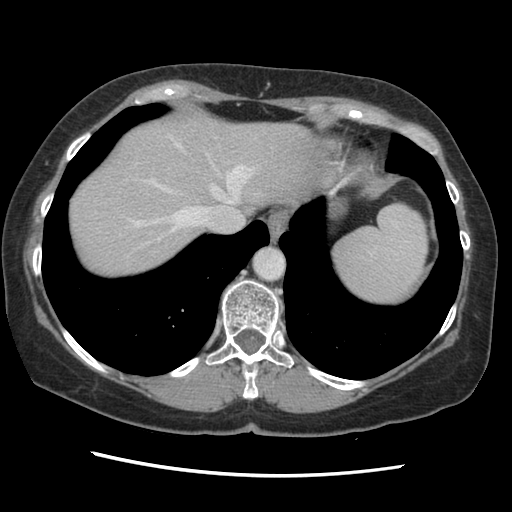

Abdomen, CT, 512x512 px
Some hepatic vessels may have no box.
hepatic vessel: <bbox>226, 165, 252, 202</bbox>, <bbox>171, 137, 182, 149</bbox>, <bbox>210, 186, 222, 198</bbox>, <bbox>141, 243, 147, 245</bbox>, <bbox>129, 218, 161, 226</bbox>, <bbox>169, 207, 206, 231</bbox>, <bbox>156, 237, 160, 240</bbox>